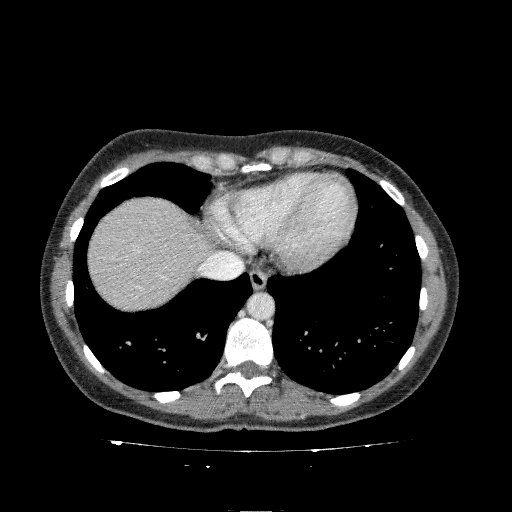

CT scan slice

The liver appears at <box>88,197,208,310</box>.